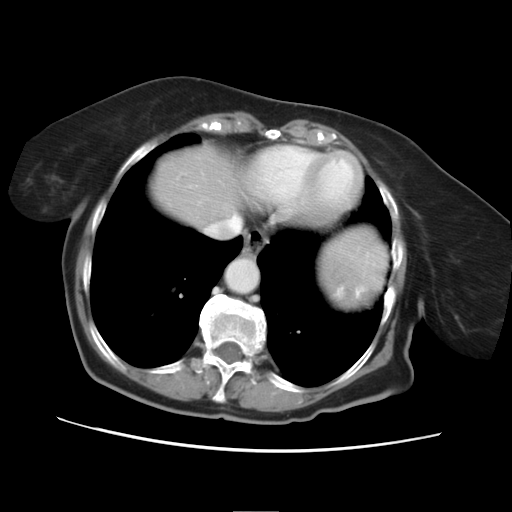
CT slice

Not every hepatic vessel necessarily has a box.
Hepatic vessel at <bbox>205, 214, 240, 235</bbox>.